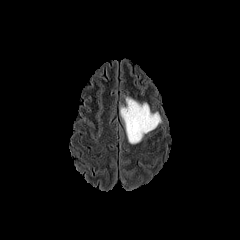
FLAIR MRI.
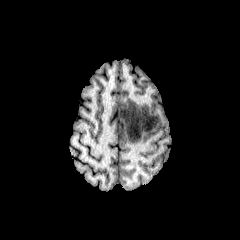
T1-weighted MRI.
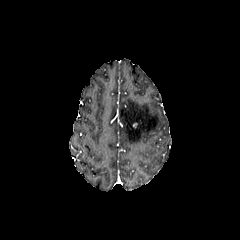
Same slice, post-contrast T1-weighted MR image.
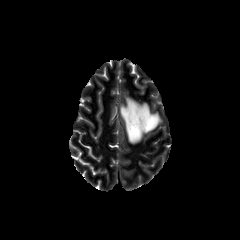
T2-weighted MR.
240x240 px
Segmented structures:
- edema: x1=120, y1=98, x2=160, y2=143